CT slice.

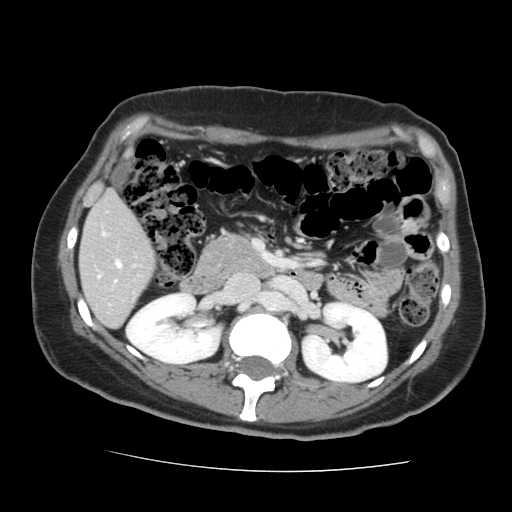
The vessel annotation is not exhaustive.
<segmentation>
  <hepatic_vessel>(left=116, top=261, right=120, bottom=267), (left=114, top=281, right=115, bottom=282), (left=97, top=275, right=100, bottom=278), (left=102, top=233, right=104, bottom=235)</hepatic_vessel>
</segmentation>